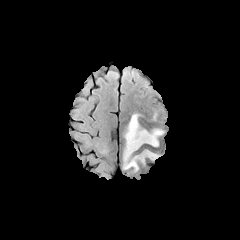
FLAIR MRI.
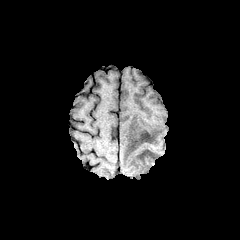
T1-weighted MRI of the same slice.
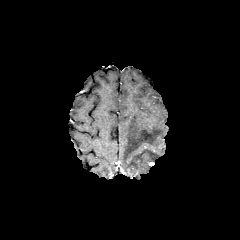
Same slice, post-contrast T1-weighted MR.
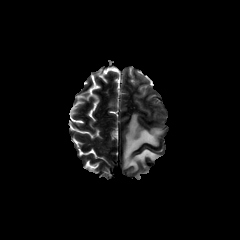
T2-weighted magnetic resonance.
240x240 px | Head
Edema at l=124, t=114, r=163, b=169.